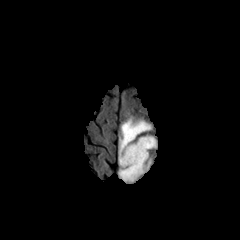
FLAIR MR.
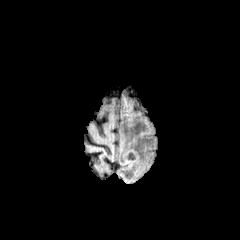
T1-weighted magnetic resonance of the same slice.
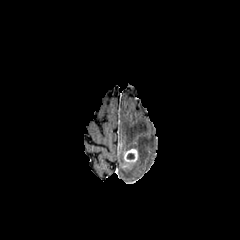
Post-contrast T1-weighted MR.
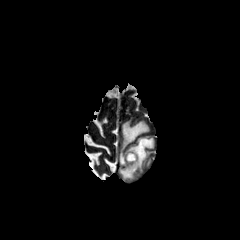
Same slice, T2-weighted MR.
Brain
{"enhancing_tumor": ["l=122, t=148, r=137, b=166"], "edema": ["l=118, t=116, r=156, b=181"]}